Image size 512x512 | Slice 40/113 | CT scan slice

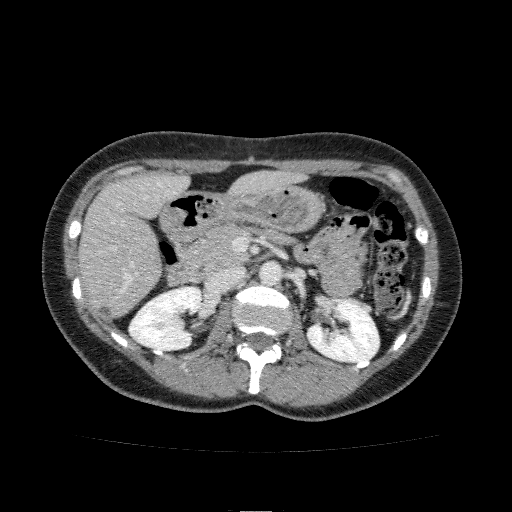

Kidney: rect(129, 287, 201, 350); rect(307, 301, 378, 363).
Liver: rect(228, 171, 307, 195); rect(78, 172, 189, 317).